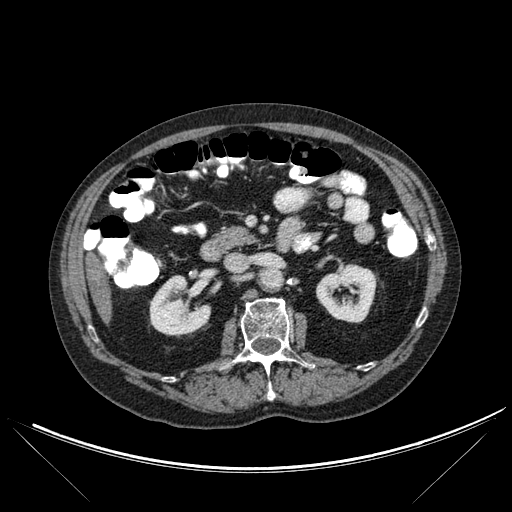 Liver; CT; Image size 512x512

* kidney: [150, 276, 210, 334], [316, 265, 375, 321]
* bone: [416, 317, 423, 326], [233, 298, 291, 373], [267, 384, 274, 399]
* liver: [86, 256, 111, 322]